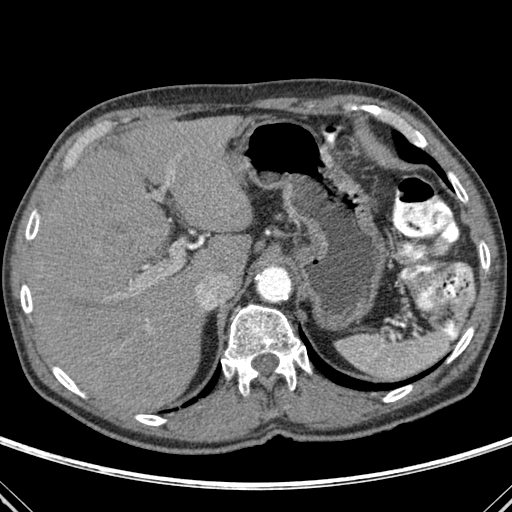
CT scan slice.
The liver is at [x1=26, y1=116, x2=252, y2=411]. 3 lung regions are bounded by [x1=182, y1=364, x2=220, y2=406], [x1=299, y1=328, x2=441, y2=390], [x1=392, y1=130, x2=453, y2=190]. 10 bone regions appear at [x1=221, y1=305, x2=311, y2=394], [x1=383, y1=385, x2=412, y2=402], [x1=413, y1=131, x2=427, y2=147], [x1=479, y1=241, x2=490, y2=270], [x1=447, y1=327, x2=473, y2=362], [x1=20, y1=285, x2=32, y2=313], [x1=25, y1=211, x2=39, y2=239], [x1=448, y1=173, x2=467, y2=202], [x1=52, y1=367, x2=84, y2=397], [x1=135, y1=414, x2=166, y2=425].